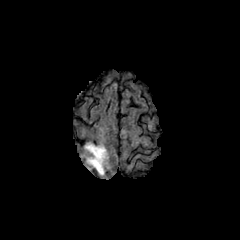
FLAIR MRI.
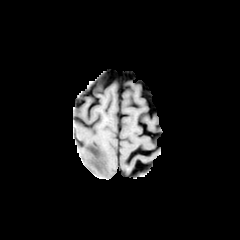
T1-weighted MRI.
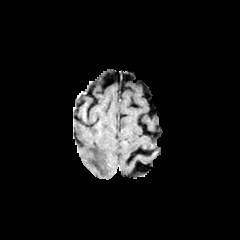
Post-contrast T1-weighted MR image of the same slice.
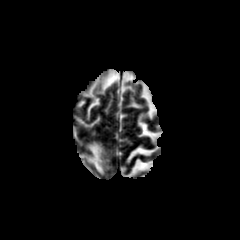
T2-weighted MRI.
Image size 240x240
The edema lies within x1=83, y1=143, x2=111, y2=175.